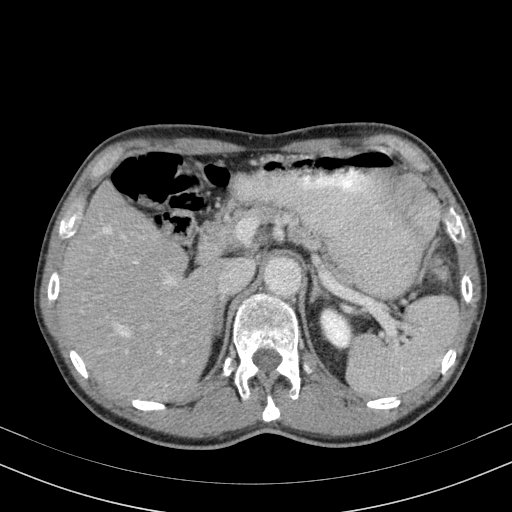

Computed tomography | 512x512 px
The liver is located at (58, 180, 255, 403). The kidney is located at (322, 311, 349, 346).